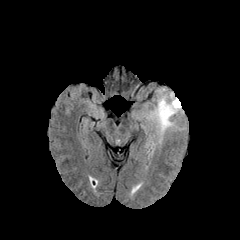
FLAIR MR image.
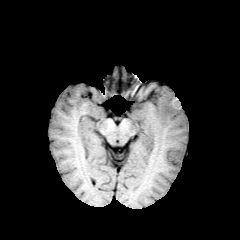
T1-weighted magnetic resonance of the same slice.
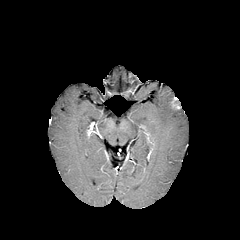
Same slice, post-contrast T1-weighted MR image.
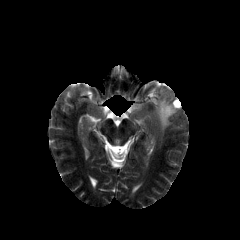
Same slice, T2-weighted MRI.
Head. Image size 240x240.
The edema lies within 133, 87, 186, 140. The enhancing tumor appears at 169, 95, 181, 110.